Head; 240x240 px
FLAIR magnetic resonance.
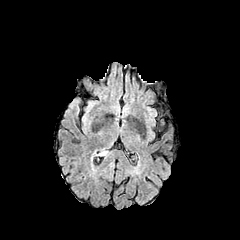
T1-weighted magnetic resonance.
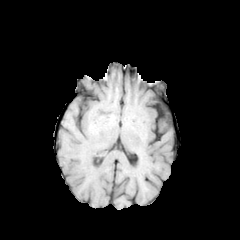
Post-contrast T1-weighted MRI.
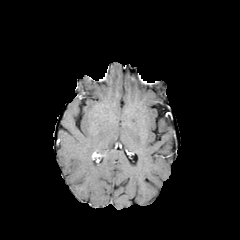
T2-weighted MRI.
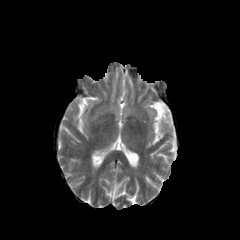
{
  "edema": [
    "box(94, 148, 110, 158)"
  ]
}